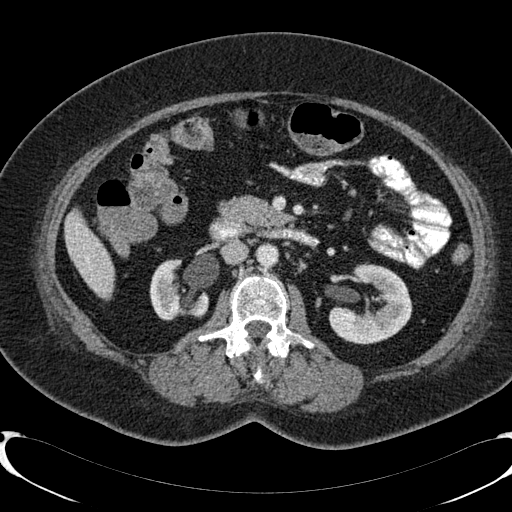 CT slice, 512x512 px
The liver is at x1=66, y1=212, x2=113, y2=297. 2 kidney regions appear at x1=148, y1=260, x2=208, y2=319; x1=329, y1=265, x2=410, y2=343.